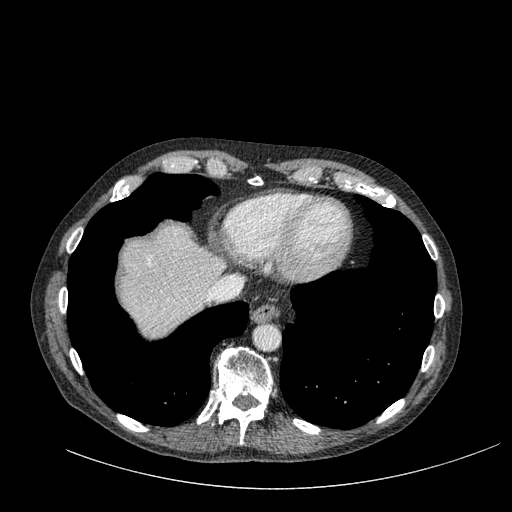
CT slice | 512x512
<segmentation>
  <liver>120,225,225,335</liver>
</segmentation>